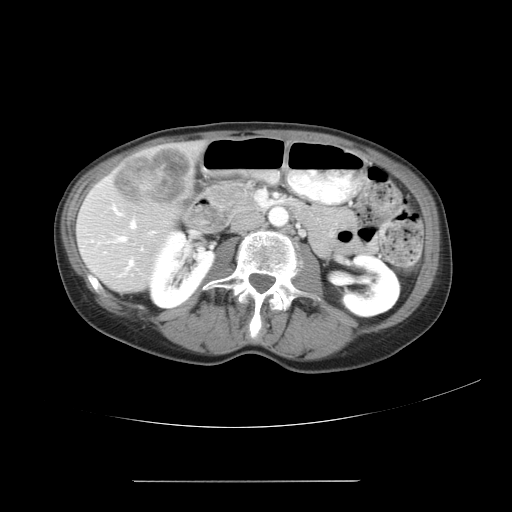
CT slice; Image size 512x512
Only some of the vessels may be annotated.
<segmentation>
  <hepatic_vessel>(111, 205, 119, 214), (119, 274, 122, 275), (109, 236, 125, 241), (127, 259, 132, 267), (140, 248, 142, 249), (130, 221, 135, 227), (149, 231, 153, 233)</hepatic_vessel>
  <liver_tumor>(113, 146, 192, 210)</liver_tumor>
</segmentation>